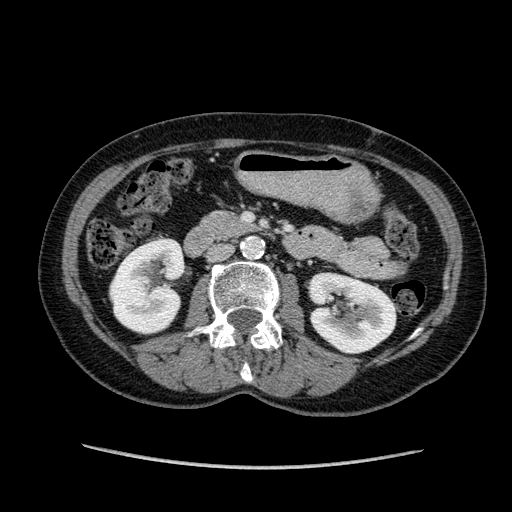 CT image
Kidney: region(110, 239, 183, 332); region(310, 273, 395, 352).